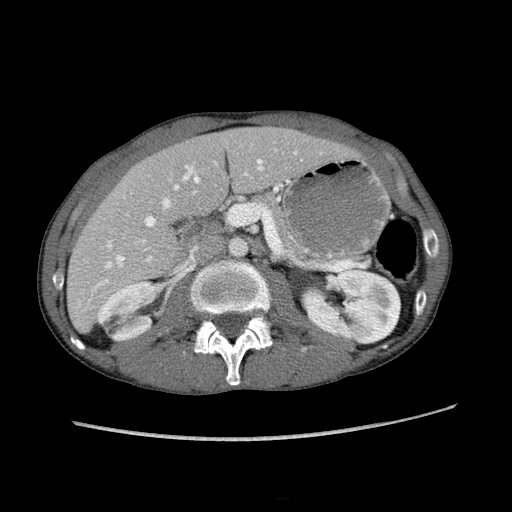 512x512. CT image.

<segmentation>
  <kidney>{"x1": 97, "y1": 283, "x2": 154, "y2": 339}, {"x1": 305, "y1": 268, "x2": 399, "y2": 342}</kidney>
  <liver>{"x1": 65, "y1": 126, "x2": 356, "y2": 328}</liver>
</segmentation>